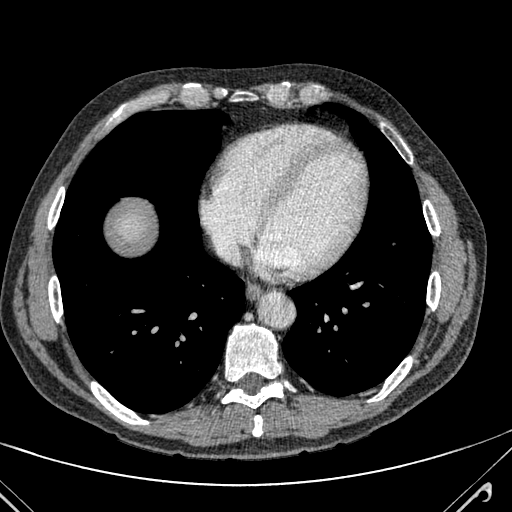 CT scan slice
The liver is at box=[113, 210, 149, 247].